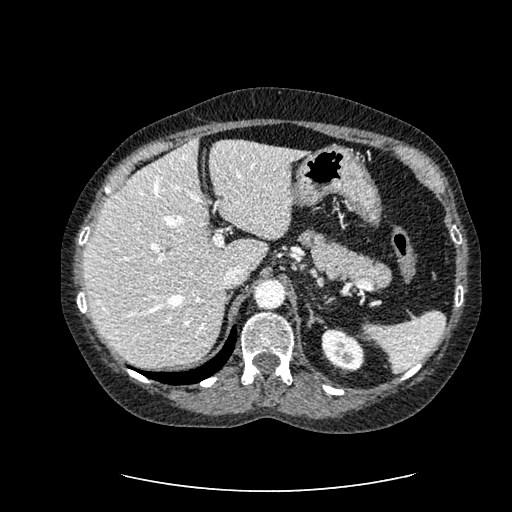 512x512. CT. <segmentation>
  <kidney>box(322, 330, 362, 369)</kidney>
  <liver>box(208, 140, 310, 238); box(84, 137, 268, 366)</liver>
</segmentation>